Abdomen, 512x512 px, CT scan slice, Slice 622 of 896

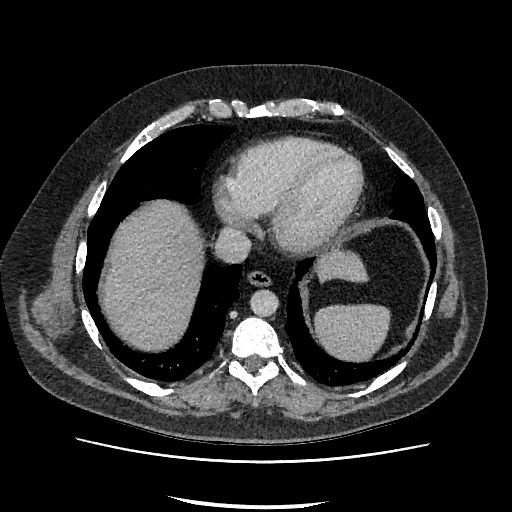

2 liver regions are bounded by [104,205,200,348], [317,254,365,281].